CT slice

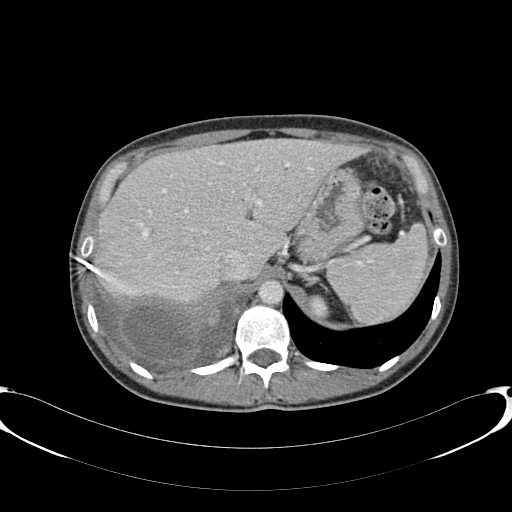 {
  "liver": [
    "box(93, 139, 368, 303)"
  ],
  "kidney": [
    "box(313, 300, 325, 314)"
  ]
}